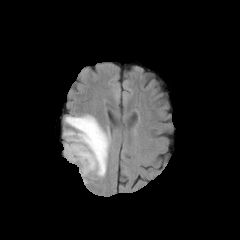
FLAIR MR.
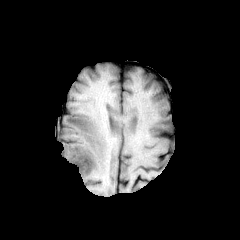
T1-weighted MR image of the same slice.
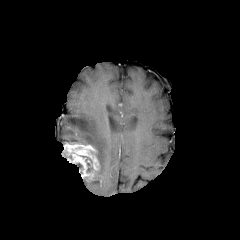
Post-contrast T1-weighted MR.
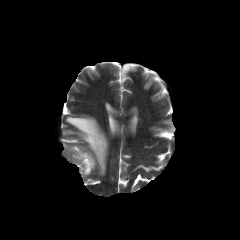
Same slice, T2-weighted MR image.
240x240 | Brain
Edema at 65,115,108,175.
Enhancing tumor at 64,141,98,182.